Abdomen; Image width 500 mm; Slice 128 of 181; Computed tomography
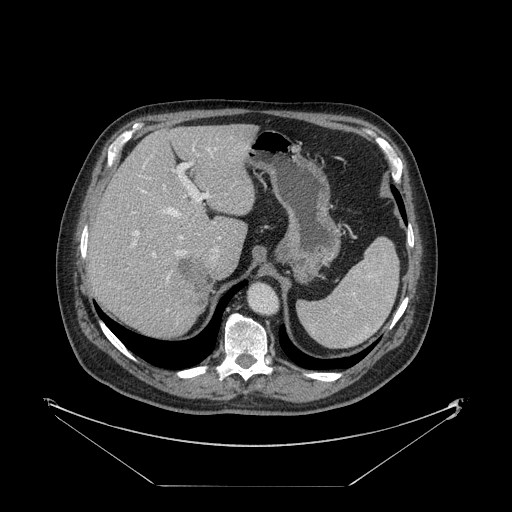

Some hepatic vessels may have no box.
Liver tumor at 177:257:212:310.
Hepatic vessel at 178:235:181:238, 152:253:154:255, 192:145:193:149, 167:275:169:279, 163:184:164:187, 206:147:209:150, 134:231:138:236, 172:163:208:201, 132:240:135:244.